Field of view 490x490 mm, Computed tomography, Slice index 64

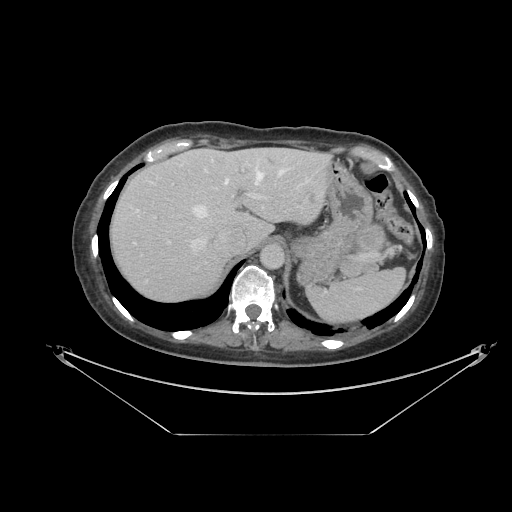

Pancreatic tumor = 354, 223, 384, 252.
Pancreas = 340, 258, 378, 278; 378, 227, 386, 251.